CT image | Pelvis | Slice 71 of 276
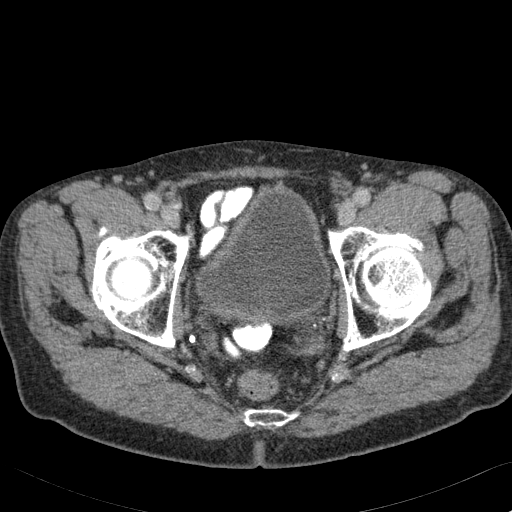
urinary bladder: <box>195,188,330,319</box>